Slice index 54 | MR image | Cardiac 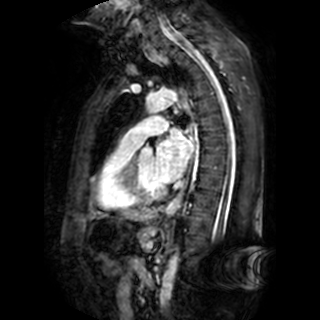 left atrium: <box>155,128,192,182</box>